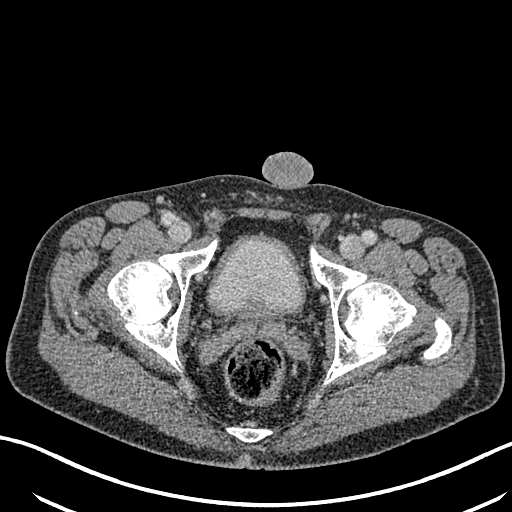
CT image

Urinary bladder = 209, 236, 302, 317.